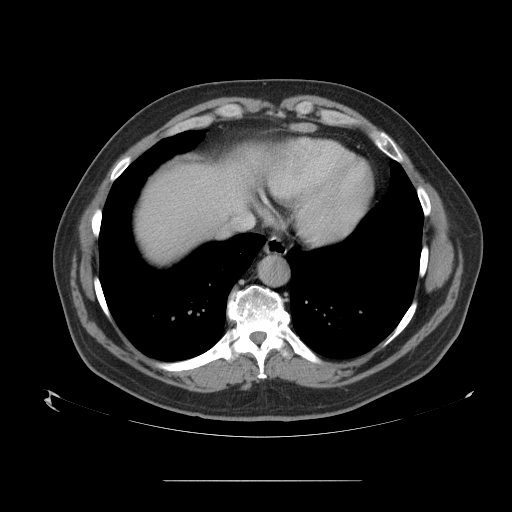

CT scan slice
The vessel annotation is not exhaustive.
Hepatic vessel at 221,210,254,237.